240x240 | Head | Image width 240 mm
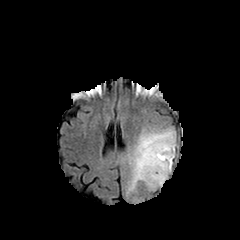
FLAIR MR.
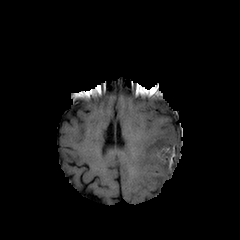
T1-weighted magnetic resonance of the same slice.
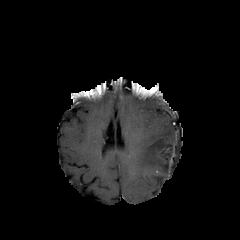
Post-contrast T1-weighted MRI.
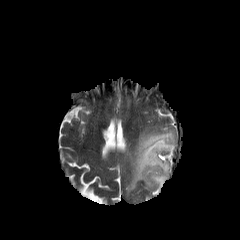
T2-weighted magnetic resonance.
The edema is located at 126:124:177:194.